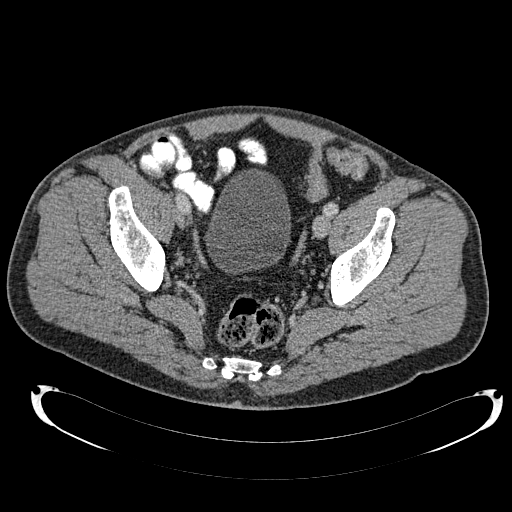
512x512; Pelvis; CT slice

<segmentation>
  <urinary_bladder>(204,168,290,274)</urinary_bladder>
</segmentation>